CT scan slice
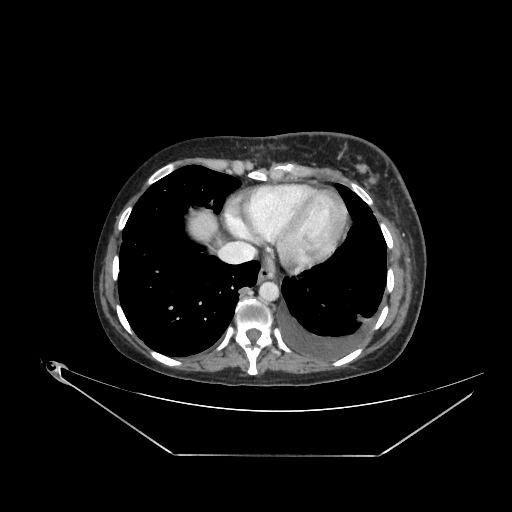
The liver lies within rect(183, 215, 218, 242).